Abdomen. Image size 512x512. CT.
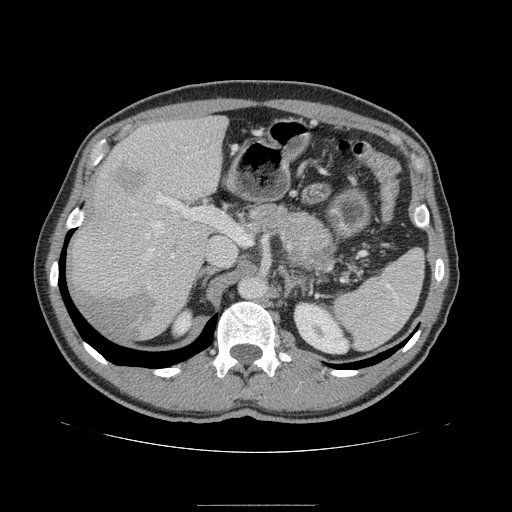 pancreatic tumor: region(310, 247, 329, 261) | pancreas: region(248, 204, 336, 273)